Image width 389 mm | 512x512 px | Abdomen | Slice 32 of 101 | CT image 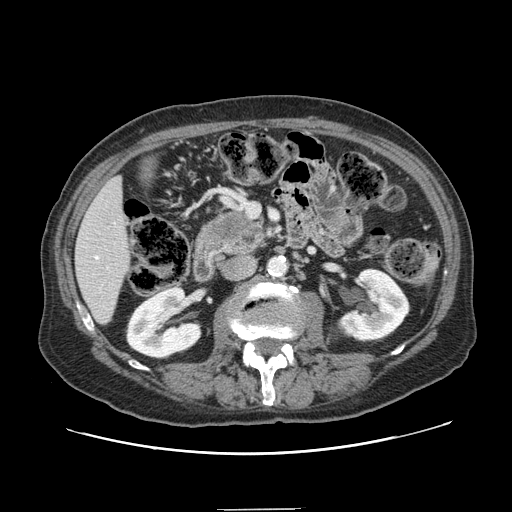

pancreas:
  - box=[208, 208, 264, 257]
pancreatic_tumor:
  - box=[211, 214, 246, 241]